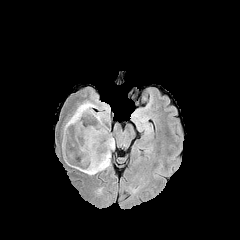
FLAIR MRI.
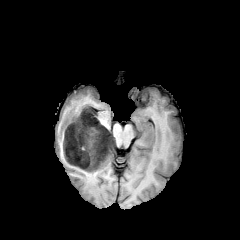
T1-weighted MR image.
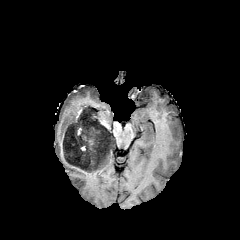
Post-contrast T1-weighted magnetic resonance.
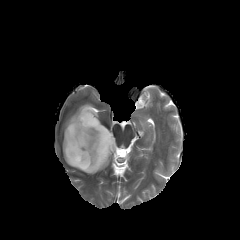
Same slice, T2-weighted MR.
Brain
Edema: bounding box <box>66,150,113,174</box>, <box>64,102,97,137</box>, <box>96,112,106,127</box>.
Non-enhancing tumor core: bounding box <box>63,107,113,169</box>.